CT slice | Slice 198/401 | Abdomen | 512x512 px
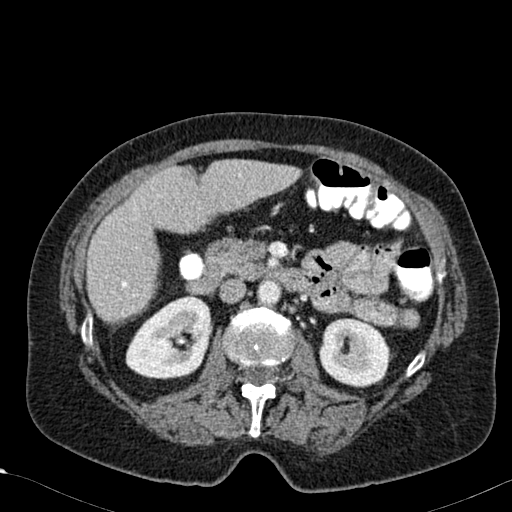 The liver is located at 88,162,297,320. 2 kidney regions are located at 126,297,210,378; 320,319,389,386.